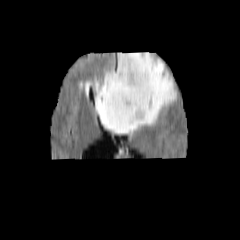
FLAIR MR image.
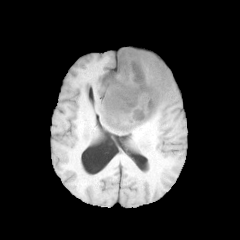
T1-weighted magnetic resonance.
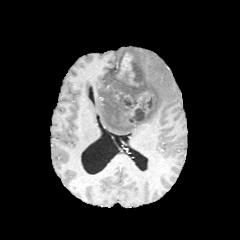
Post-contrast T1-weighted MRI of the same slice.
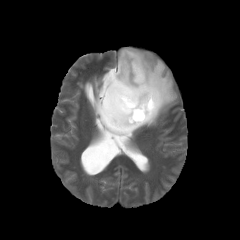
T2-weighted MR image.
Brain
Non-enhancing tumor core: rect(102, 51, 156, 128).
Enhancing tumor: rect(119, 53, 132, 74).
Edema: rect(95, 48, 178, 134).